Hippocampus. Magnetic resonance. 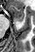 Anterior hippocampus: 11 5 24 19.
Posterior hippocampus: 20 20 22 21.